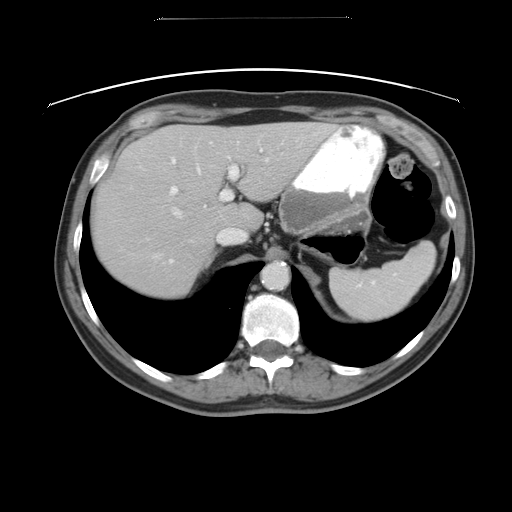 CT slice. 512x512 px. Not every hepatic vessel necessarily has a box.
Hepatic vessel = bbox(217, 228, 245, 242); bbox(171, 186, 177, 193); bbox(261, 148, 262, 150); bbox(228, 156, 230, 158); bbox(169, 259, 172, 262); bbox(229, 167, 238, 178); bbox(141, 167, 144, 168); bbox(173, 208, 181, 217); bbox(220, 190, 232, 200); bbox(171, 157, 175, 162); bbox(154, 253, 159, 257).